CT scan slice, Slice 561 of 685, 512x512 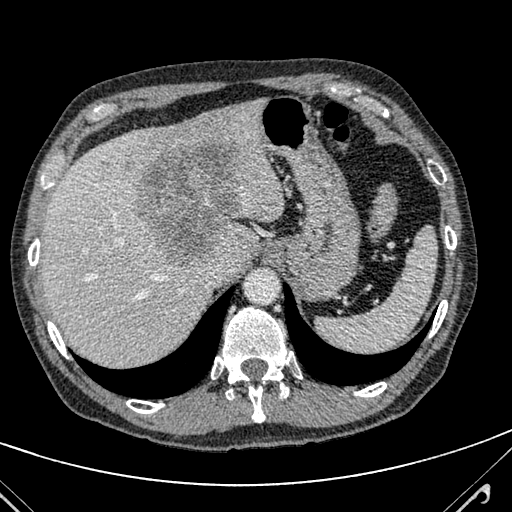

Findings:
* focal liver lesion: 124:159:133:167, 135:136:241:267
* liver: 42:99:284:366